FLAIR magnetic resonance.
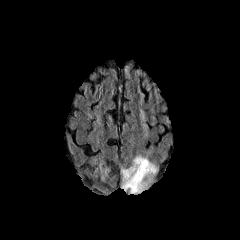
T1-weighted MR.
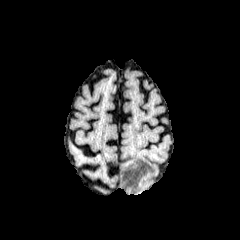
Post-contrast T1-weighted MR.
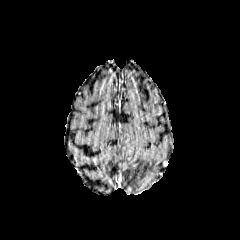
T2-weighted MR.
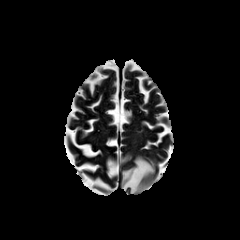
The edema is located at [x1=119, y1=155, x2=155, y2=194].